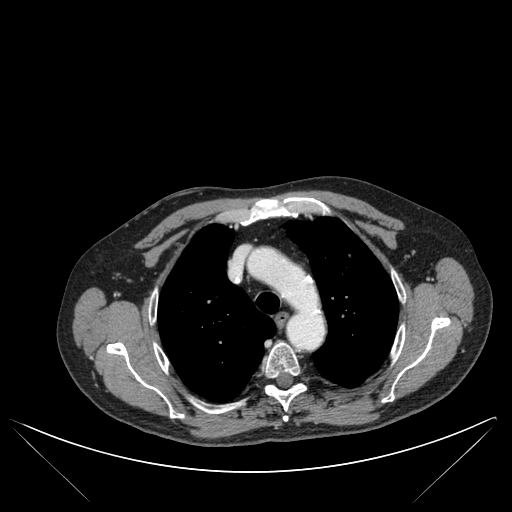 Thorax; CT image
* lung: 158,224,279,401; 283,217,398,387
* bone: 265,383,306,410; 148,291,157,322; 391,325,404,361; 153,343,168,372; 264,342,299,377; 202,402,241,413; 107,342,183,417; 392,271,404,300; 382,317,450,402; 241,197,327,225